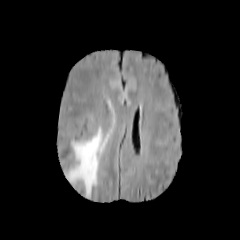
FLAIR MR image.
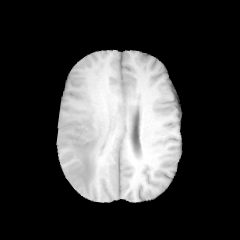
Same slice, T1-weighted MR image.
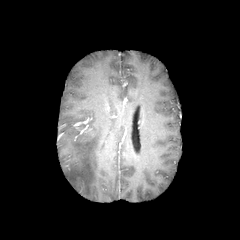
Post-contrast T1-weighted MR image of the same slice.
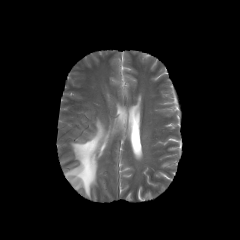
T2-weighted MRI.
Image size 240x240; Brain
Edema — x1=66 y1=119 x2=106 y2=197.